FLAIR MRI.
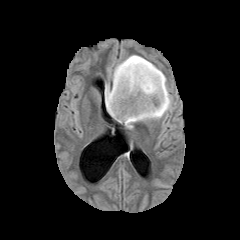
T1-weighted magnetic resonance.
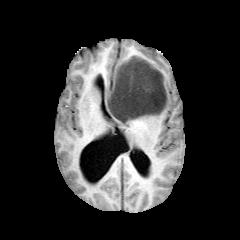
Post-contrast T1-weighted MR image.
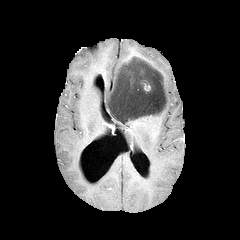
T2-weighted magnetic resonance.
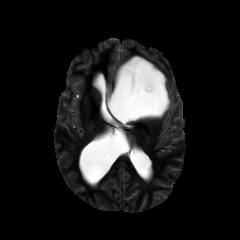
Annotated regions:
* edema: region(104, 53, 173, 130)
* non-enhancing tumor core: region(107, 57, 167, 122)